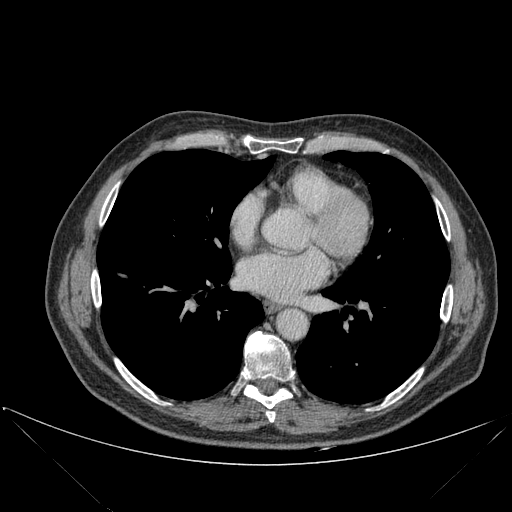
Computed tomography; Image size 512x512
Lung: bounding box bbox=[352, 293, 378, 319]; bbox=[356, 346, 382, 372]; bbox=[170, 290, 186, 306].
Bone: bounding box bbox=[231, 330, 300, 422]; bbox=[370, 364, 428, 409]; bbox=[95, 174, 123, 225]; bbox=[431, 188, 452, 240]; bbox=[244, 135, 305, 154]; bbox=[90, 266, 104, 307]; bbox=[440, 281, 454, 321]; bbox=[109, 356, 164, 406].